Head | Field of view 240x240 mm
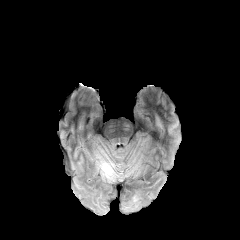
FLAIR MRI.
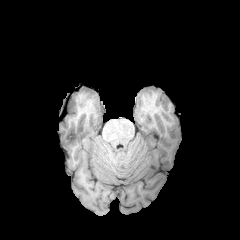
T1-weighted MR image of the same slice.
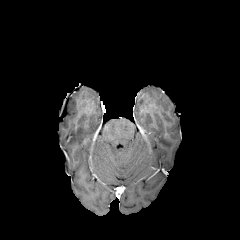
Post-contrast T1-weighted MR image.
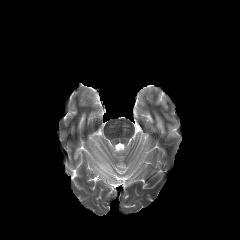
Same slice, T2-weighted MR.
Edema — l=97, t=156, r=115, b=181.